Image width 240 mm; Brain
FLAIR MRI.
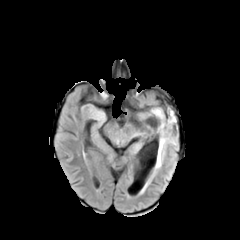
T1-weighted MRI.
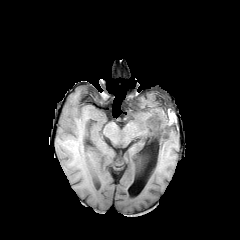
Post-contrast T1-weighted magnetic resonance.
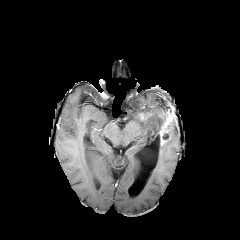
T2-weighted MRI.
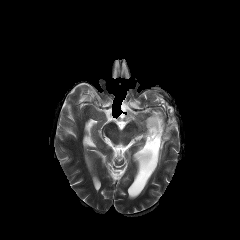
• non-enhancing tumor core: <box>162,133,170,141</box>, <box>150,118,162,148</box>, <box>160,109,172,121</box>
• enhancing tumor: <box>158,111,173,145</box>
• edema: <box>148,105,171,134</box>, <box>144,112,177,189</box>